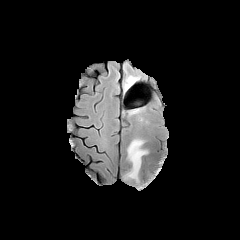
FLAIR magnetic resonance.
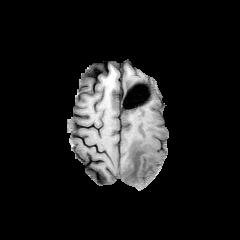
T1-weighted MR image.
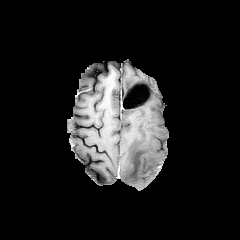
Post-contrast T1-weighted MR image of the same slice.
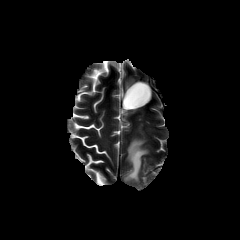
Same slice, T2-weighted MRI.
Head
Edema — 124, 138, 148, 181; 125, 77, 134, 89.